CT slice | Slice index 13
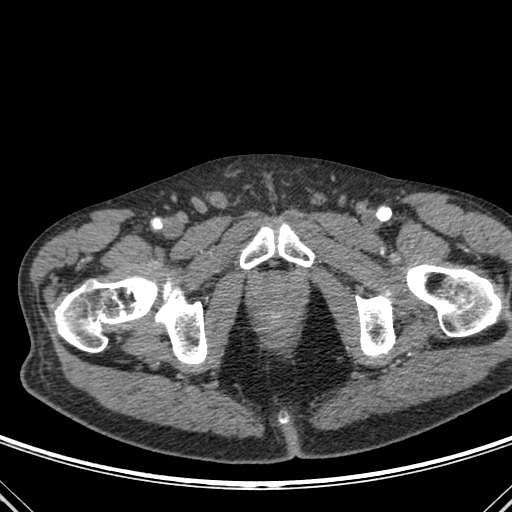

<segmentation>
  <bone>rect(406, 264, 505, 336); rect(355, 290, 395, 356); rect(240, 223, 314, 269); rect(55, 276, 207, 364)</bone>
</segmentation>